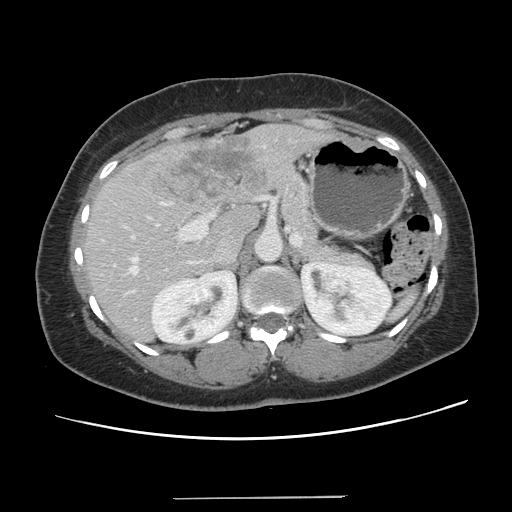

CT slice
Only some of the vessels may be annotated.
<segmentation>
  <hepatic_vessel>(113,264,115,266), (129,257,137,273), (161,202,171,205), (148,217,151,219), (131,235,134,238), (128,290,134,292), (156,224,158,225), (179,213,214,239)</hepatic_vessel>
  <liver_tumor>(166,136,264,203)</liver_tumor>
</segmentation>